Slice index 445, Thorax, CT image, 512x512 px
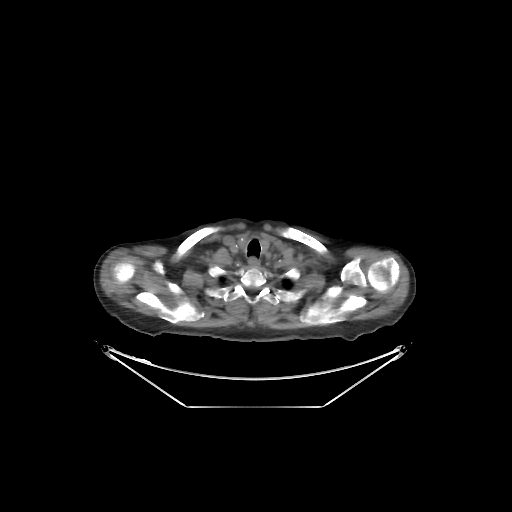
Annotated regions:
- bone: l=282, t=228, r=326, b=253; l=136, t=291, r=203, b=322; l=209, t=266, r=225, b=276; l=303, t=294, r=366, b=324; l=341, t=257, r=399, b=293; l=113, t=260, r=164, b=288; l=176, t=227, r=218, b=257; l=233, t=268, r=270, b=310; l=168, t=284, r=177, b=291; l=327, t=287, r=342, b=297
- lung: l=282, t=279, r=292, b=289; l=247, t=239, r=260, b=257